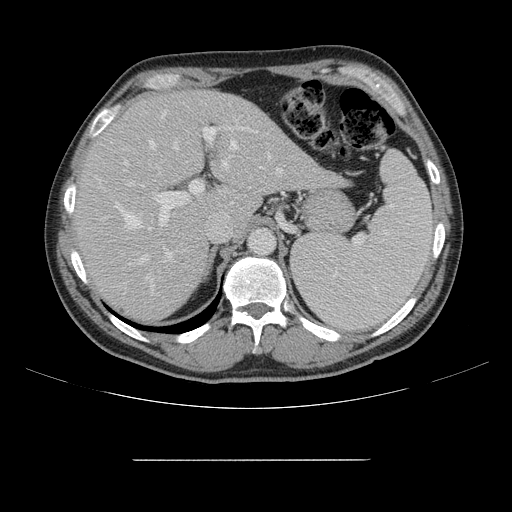
CT scan slice, Image size 512x512
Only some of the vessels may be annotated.
{"partial": true, "hepatic_vessel": {"n_total": 24, "boxes": ["(x1=277, y1=168, x2=281, y2=175)", "(x1=115, y1=202, x2=121, y2=210)", "(x1=150, y1=141, x2=155, y2=148)", "(x1=166, y1=252, x2=171, y2=260)", "(x1=151, y1=283, x2=154, y2=294)", "(x1=141, y1=256, x2=145, y2=261)", "(x1=162, y1=111, x2=165, y2=117)", "(x1=125, y1=214, x2=140, y2=227)", "(x1=156, y1=192, x2=188, y2=225)", "(x1=173, y1=142, x2=178, y2=149)", "(x1=145, y1=275, x2=150, y2=278)", "(x1=222, y1=159, x2=227, y2=166)", "(x1=189, y1=179, x2=204, y2=193)", "(x1=229, y1=141, x2=236, y2=148)", "(x1=203, y1=127, x2=257, y2=143)"]}}